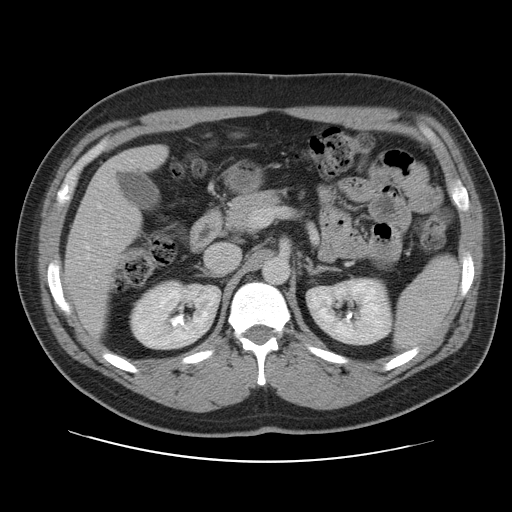 Liver, CT image
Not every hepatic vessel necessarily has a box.
Segmented structures:
* hepatic vessel: (left=96, top=312, right=103, bottom=315), (left=93, top=328, right=98, bottom=330), (left=109, top=160, right=112, bottom=166), (left=80, top=313, right=82, bottom=314), (left=98, top=205, right=101, bottom=207), (left=102, top=225, right=106, bottom=234), (left=85, top=243, right=88, bottom=249), (left=117, top=215, right=118, bottom=218)